Slice 609/751, CT scan slice
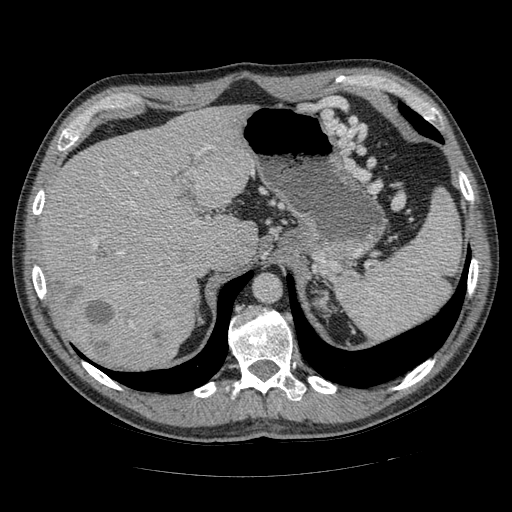 <segmentation>
  <pancreatic_tumor>(left=317, top=293, right=328, bottom=309)</pancreatic_tumor>
</segmentation>